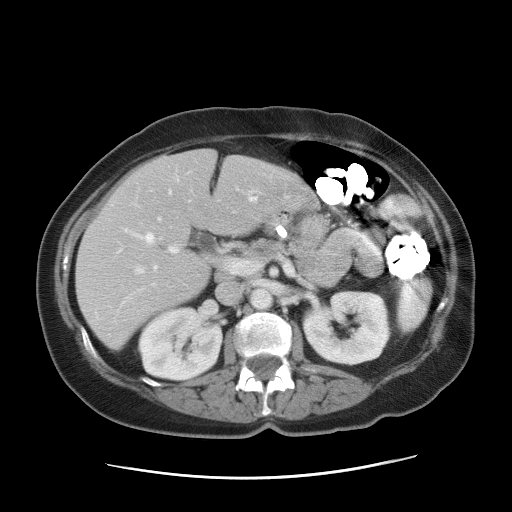
512x512. CT slice.
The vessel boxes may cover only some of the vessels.
Annotated regions:
* hepatic vessel: <bbox>169, 190, 171, 193</bbox>, <bbox>226, 259, 247, 272</bbox>, <bbox>158, 218, 160, 220</bbox>, <bbox>169, 245, 178, 255</bbox>, <bbox>152, 284, 154, 285</bbox>, <bbox>146, 234, 153, 242</bbox>, <bbox>177, 179, 178, 180</bbox>, <bbox>154, 266, 157, 268</bbox>, <bbox>249, 193, 257, 201</bbox>, <bbox>132, 233, 142, 238</bbox>, <bbox>136, 268, 143, 273</bbox>